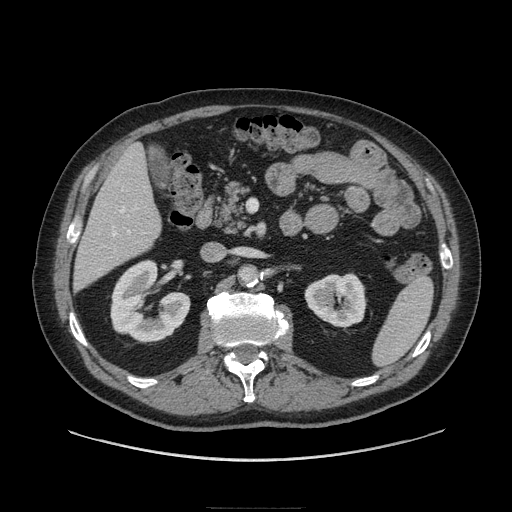 CT scan slice.
Pancreas: bounding box <box>215,181,248,232</box>.